CT image. Slice 22/37. Abdomen.
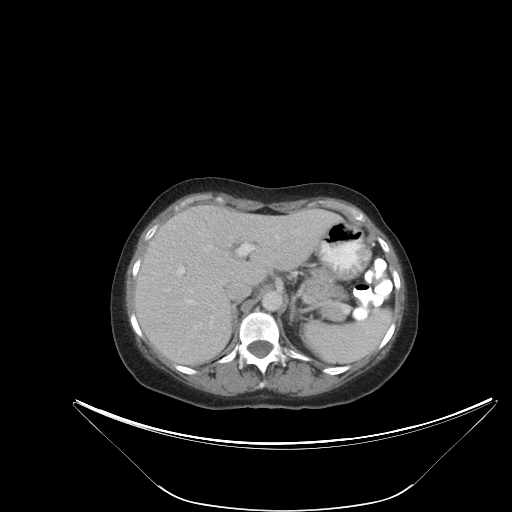 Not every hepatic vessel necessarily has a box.
3 hepatic vessel regions are bounded by 177,267,183,272; 191,290,192,291; 238,244,255,254.